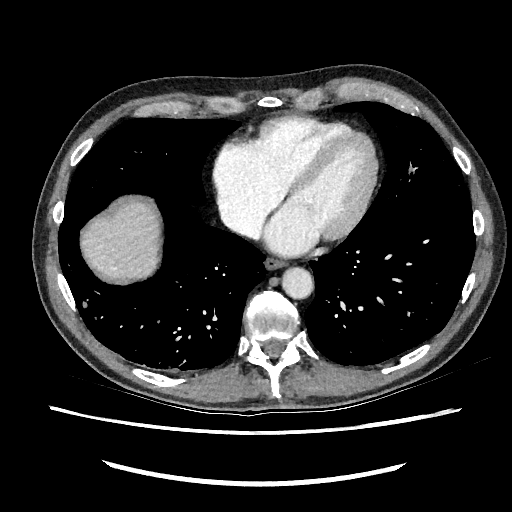
CT
Liver = (81, 202, 158, 276).